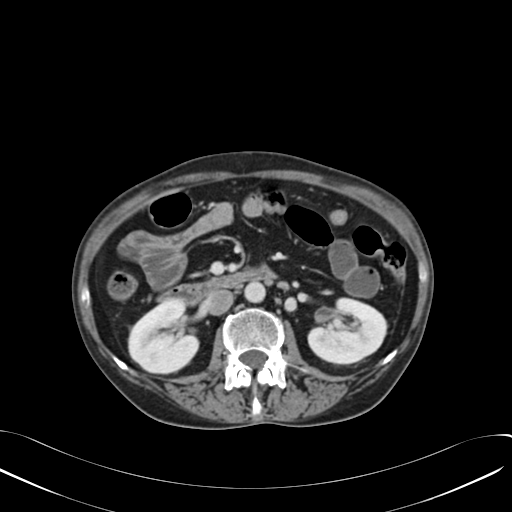

Abdomen; Computed tomography; 512x512 px

Kidney — x1=129 y1=300 x2=197 y2=372, x1=309 y1=299 x2=385 y2=362.